Brain; Slice index 99
FLAIR magnetic resonance.
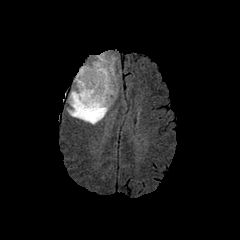
T1-weighted MR image.
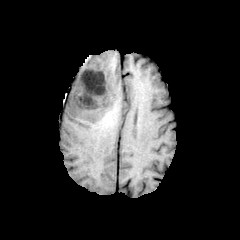
Post-contrast T1-weighted magnetic resonance.
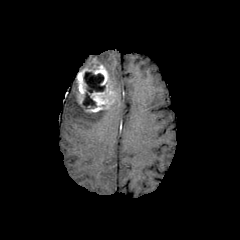
T2-weighted MR image.
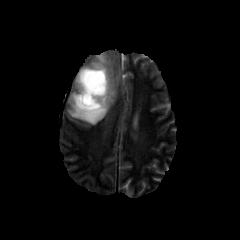
non-enhancing_tumor_core:
  - box=[81, 93, 95, 108]
  - box=[84, 71, 105, 92]
enhancing_tumor:
  - box=[75, 58, 114, 113]
edema:
  - box=[67, 83, 110, 125]
  - box=[96, 53, 116, 99]